Slice 118 of 155; 240x240 px
FLAIR magnetic resonance.
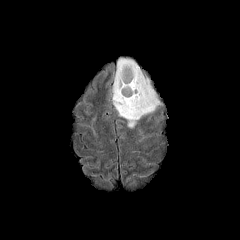
T1-weighted MR.
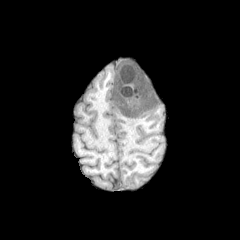
Post-contrast T1-weighted MR.
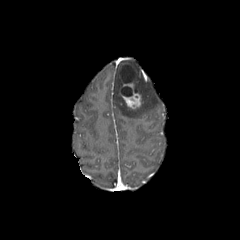
T2-weighted MR image.
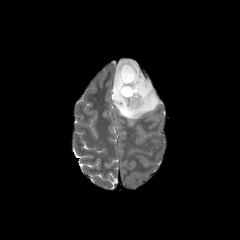
The enhancing tumor lies within 118 80 143 109. The edema is located at 114 60 160 127. 2 non-enhancing tumor core regions appear at 121 87 132 96, 119 64 137 83.